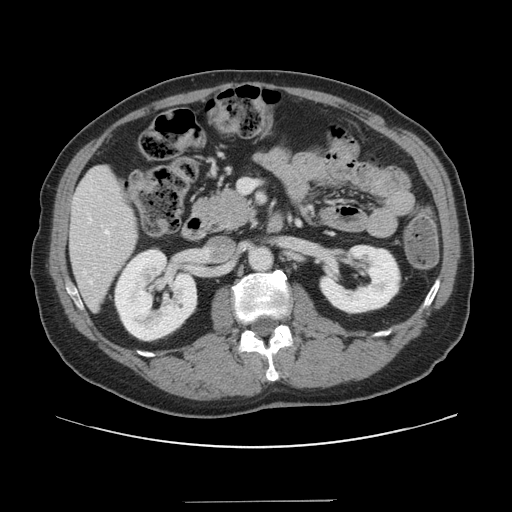

CT slice
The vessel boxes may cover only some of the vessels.
Annotated regions:
- hepatic vessel: bbox(239, 180, 255, 192); bbox(105, 230, 108, 233)